FLAIR MRI.
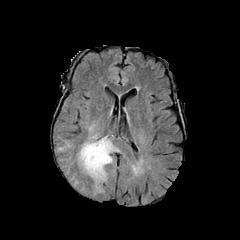
T1-weighted MR image.
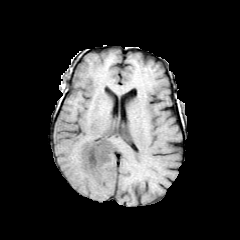
Post-contrast T1-weighted MR.
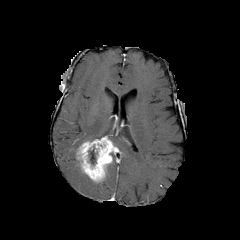
T2-weighted magnetic resonance.
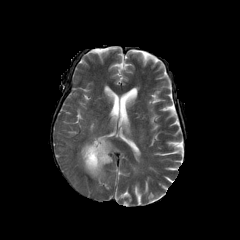
<segmentation>
  <non-enhancing_tumor_core>x1=88, y1=149, x2=95, y2=164</non-enhancing_tumor_core>
  <enhancing_tumor>x1=77, y1=136, x2=117, y2=182</enhancing_tumor>
  <edema>x1=108, y1=133, x2=122, y2=150; x1=92, y1=151, x2=116, y2=196; x1=82, y1=119, x2=103, y2=142; x1=73, y1=154, x2=86, y2=176</edema>
</segmentation>